Magnetic resonance 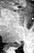 Annotated regions:
* posterior hippocampus: region(10, 43, 21, 47)